Liver; CT
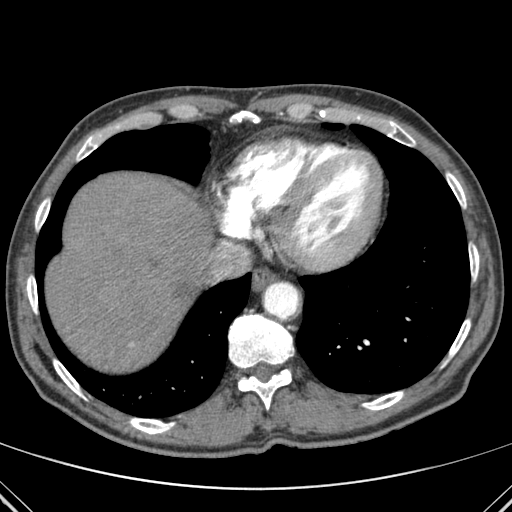

bone:
  - x1=469, y1=246, x2=479, y2=278
  - x1=35, y1=199, x2=49, y2=230
  - x1=228, y1=314, x2=293, y2=368
  - x1=449, y1=319, x2=470, y2=357
  - x1=53, y1=359, x2=85, y2=399
  - x1=130, y1=418, x2=174, y2=434
  - x1=384, y1=121, x2=415, y2=146
  - x1=238, y1=369, x2=291, y2=409
  - x1=446, y1=173, x2=466, y2=207
  - x1=76, y1=136, x2=98, y2=160
  - x1=27, y1=276, x2=37, y2=313
  - x1=230, y1=111, x2=259, y2=122
  - x1=362, y1=391, x2=403, y2=410
liver:
  - x1=46, y1=172, x2=213, y2=372
lung:
  - x1=323, y1=123, x2=343, y2=130
  - x1=296, y1=124, x2=469, y2=393
  - x1=36, y1=124, x2=250, y2=417